Image size 512x512; CT scan slice 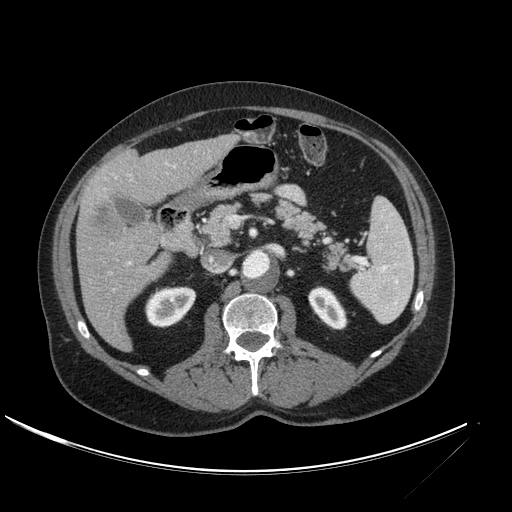
2 kidney regions are bounded by {"x1": 147, "y1": 288, "x2": 194, "y2": 325}, {"x1": 309, "y1": 288, "x2": 345, "y2": 328}. The liver lesion is located at {"x1": 82, "y1": 190, "x2": 125, "y2": 244}. The liver appears at {"x1": 77, "y1": 134, "x2": 240, "y2": 350}.